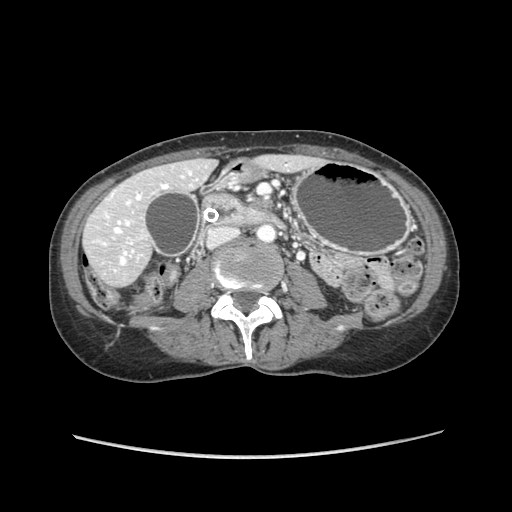 CT slice
The pancreas lies within x1=209 y1=193 x2=273 y2=226.